CT slice. Slice index 103. Liver. 512x512.
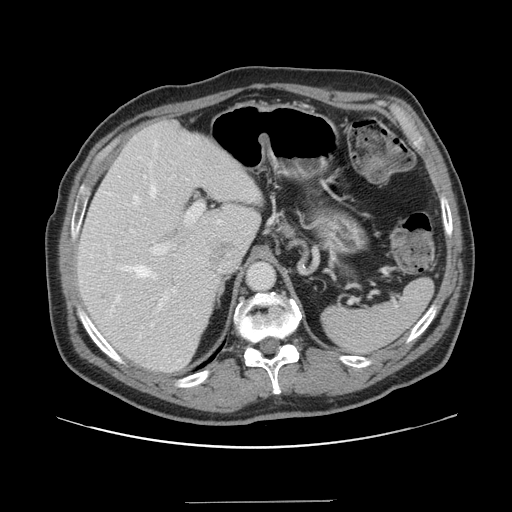
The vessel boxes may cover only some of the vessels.
Hepatic vessel — <bbox>185, 203, 203, 223</bbox>, <bbox>171, 288, 175, 292</bbox>, <bbox>133, 195, 139, 203</bbox>, <bbox>117, 296, 119, 300</bbox>, <bbox>157, 292, 167, 310</bbox>, <bbox>155, 143, 156, 145</bbox>, <bbox>150, 163, 151, 164</bbox>, <bbox>150, 184, 156, 197</bbox>, <bbox>150, 243, 168, 254</bbox>, <bbox>121, 265, 155, 277</bbox>.